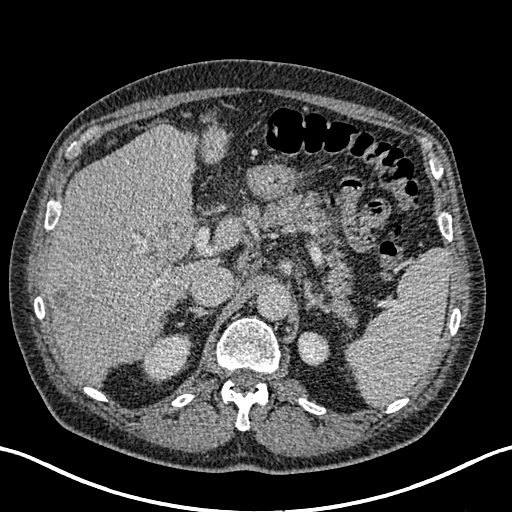 CT

• liver lesion: region(50, 278, 79, 335); region(150, 220, 191, 263)
• liver: region(44, 124, 220, 384); region(202, 122, 226, 163); region(215, 216, 242, 244)
• kidney: region(299, 333, 327, 364); region(144, 336, 189, 378)